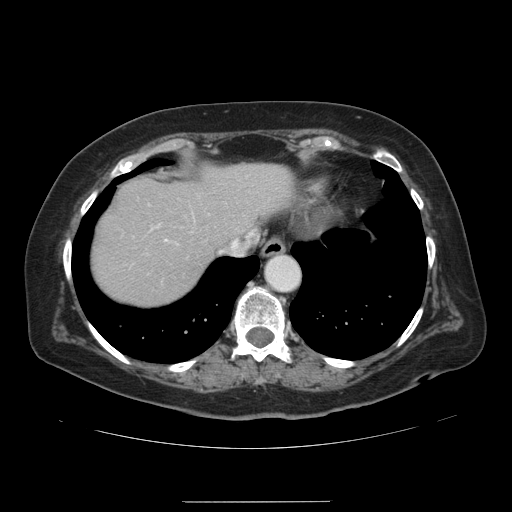
Liver; CT slice; 512x512 px

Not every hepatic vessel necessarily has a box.
Hepatic vessel: bbox=[164, 239, 167, 240]; bbox=[249, 231, 253, 232]; bbox=[219, 250, 222, 252].